FLAIR MR image.
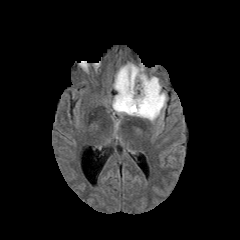
T1-weighted MR image.
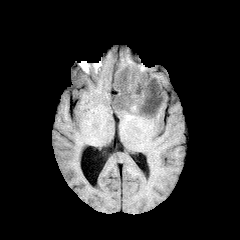
Post-contrast T1-weighted MR.
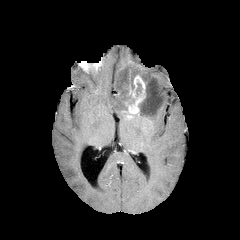
T2-weighted MR.
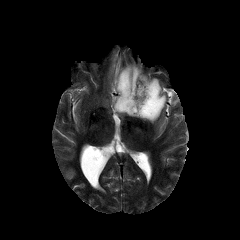
edema:
  - {"x1": 112, "y1": 62, "x2": 168, "y2": 125}
  - {"x1": 110, "y1": 94, "x2": 129, "y2": 117}
non-enhancing_tumor_core:
  - {"x1": 116, "y1": 77, "x2": 134, "y2": 111}
  - {"x1": 138, "y1": 82, "x2": 158, "y2": 116}
enhancing_tumor:
  - {"x1": 124, "y1": 75, "x2": 145, "y2": 113}